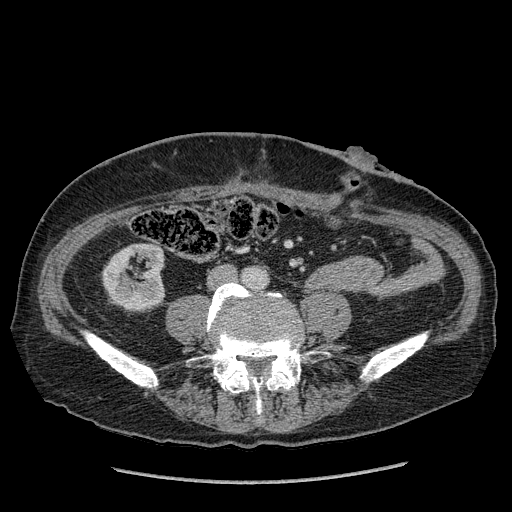

Computed tomography. Kidney — (103,244,163,310).